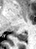 MRI | Medial temporal lobe | 36x49 px
Annotated regions:
- posterior hippocampus: bbox=[12, 32, 26, 41]